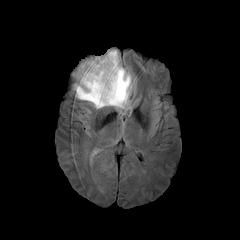
FLAIR MRI.
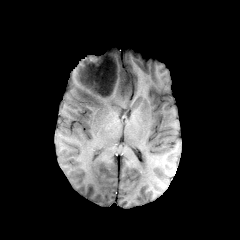
T1-weighted magnetic resonance.
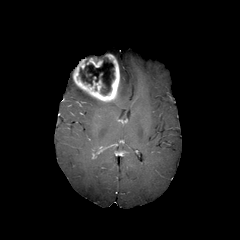
Same slice, post-contrast T1-weighted MR image.
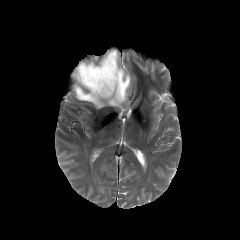
T2-weighted magnetic resonance.
Brain
Edema: (73,49,135,116).
Non-enhancing tumor core: (118,62,122,91), (79,52,117,94).
Enhancing tumor: (87,58,102,67), (73,54,119,103).